Field of view 425 mm wide, 5.00 mm slice spacing. CT scan slice. Abdomen.

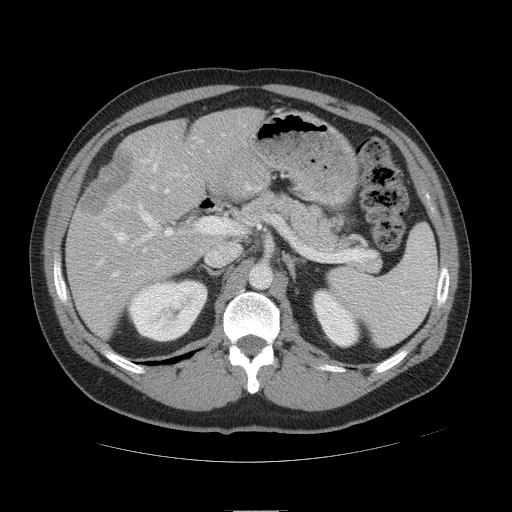 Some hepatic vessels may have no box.
Hepatic vessel at rect(115, 232, 127, 241); rect(142, 212, 157, 228); rect(141, 232, 153, 240); rect(175, 173, 178, 175); rect(143, 248, 146, 250); rect(153, 163, 157, 171); rect(113, 272, 117, 276); rect(143, 159, 150, 160); rect(139, 204, 141, 207); rect(166, 189, 168, 192); rect(151, 186, 153, 188); rect(222, 134, 224, 135).
Liver tumor at rect(81, 147, 133, 217).